Brain. 240x240 px. Image width 240 mm. Slice 73 of 155.
FLAIR MRI.
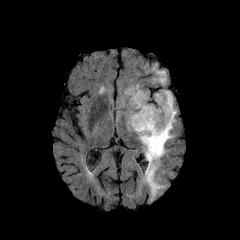
T1-weighted MR.
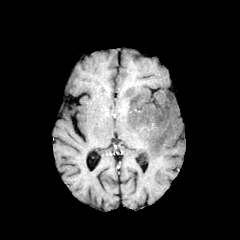
Post-contrast T1-weighted MR image.
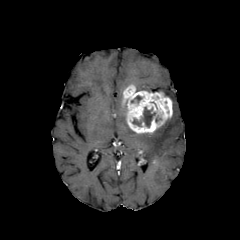
T2-weighted MR image.
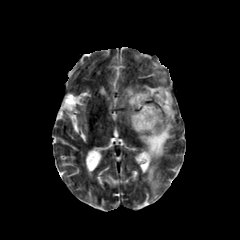
Edema = l=162, t=89, r=173, b=99; l=139, t=108, r=176, b=187; l=156, t=70, r=166, b=83.
Non-enhancing tumor core = l=144, t=108, r=153, b=126.
Enhancing tumor = l=123, t=86, r=173, b=134.